FLAIR MRI.
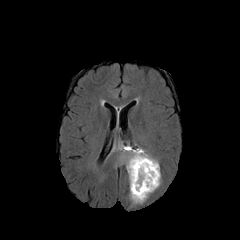
T1-weighted magnetic resonance.
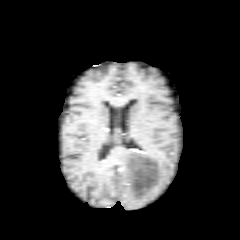
Post-contrast T1-weighted magnetic resonance.
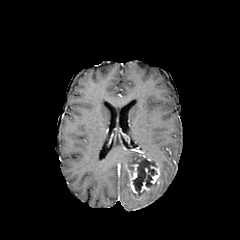
T2-weighted MR.
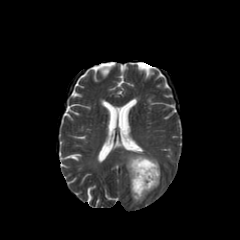
Brain
The non-enhancing tumor core is located at [127, 155, 156, 198]. The edema is at [118, 140, 160, 203]. 3 enhancing tumor regions appear at [150, 165, 159, 184], [140, 177, 151, 192], [130, 163, 138, 194].